CT; 512x512 px; Image width 500 mm
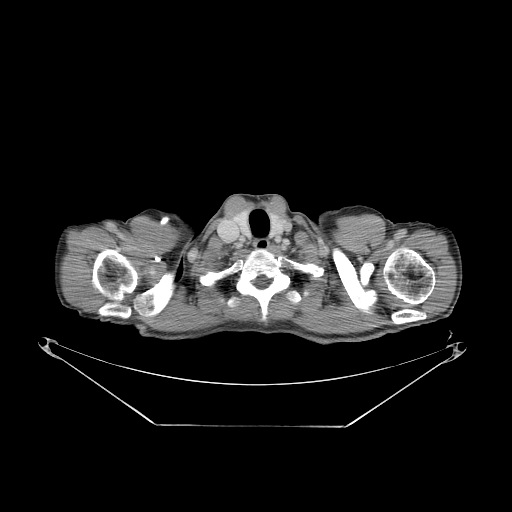

Annotated regions:
* bone: box(293, 262, 323, 276); box(333, 249, 376, 311); box(392, 309, 425, 323); box(200, 268, 232, 285); box(289, 292, 300, 302); box(140, 274, 172, 313); box(93, 249, 137, 317); box(384, 249, 435, 303); box(236, 250, 289, 318)